CT scan slice | Abdomen 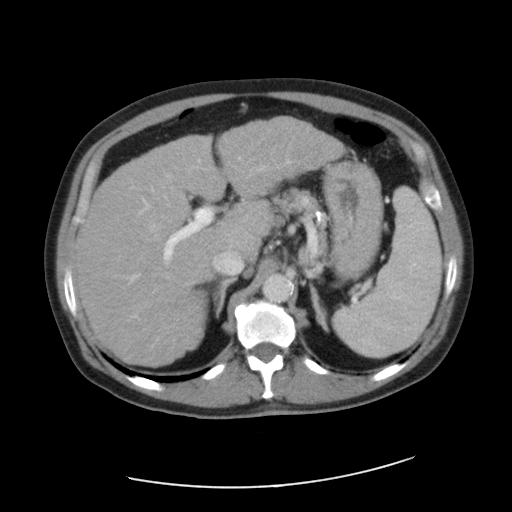

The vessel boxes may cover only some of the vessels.
Hepatic vessel: 139 198 149 213, 287 160 289 163, 164 209 211 260, 259 166 263 169, 239 157 240 158, 150 224 156 231, 133 315 136 317, 129 275 138 281, 193 167 196 167.